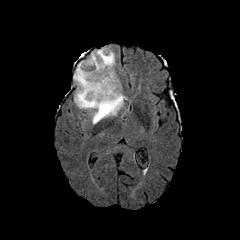
FLAIR MR image.
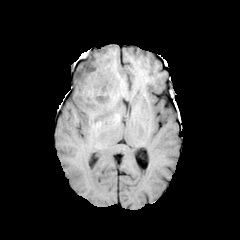
T1-weighted MR image.
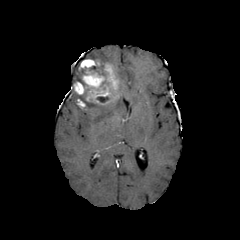
Post-contrast T1-weighted MRI.
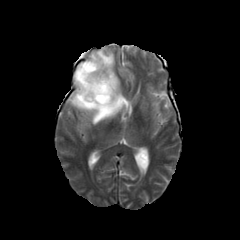
T2-weighted magnetic resonance of the same slice.
240x240 px
enhancing tumor: x1=74 y1=57 x2=119 y2=104, x1=77 y1=98 x2=87 y2=108 | non-enhancing tumor core: x1=97 y1=97 x2=108 y2=103 | edema: x1=73 y1=48 x2=126 y2=124